Slice 78/155
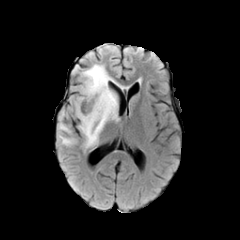
FLAIR MRI.
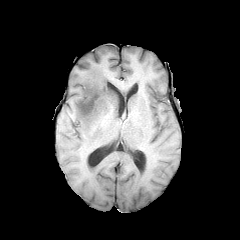
T1-weighted MRI.
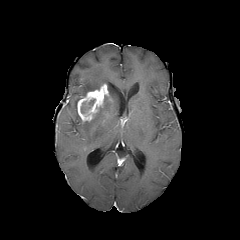
Post-contrast T1-weighted MRI.
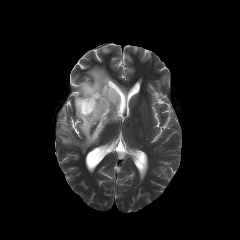
T2-weighted MR image of the same slice.
3 non-enhancing tumor core regions are bounded by <bbox>104, 85, 114, 103</bbox>, <bbox>81, 84, 100, 96</bbox>, <bbox>80, 99, 94, 112</bbox>. 4 edema regions are bounded by <bbox>79, 93, 118, 148</bbox>, <bbox>58, 119, 69, 132</bbox>, <bbox>59, 134, 73, 145</bbox>, <bbox>81, 64, 126, 89</bbox>. The enhancing tumor is located at <bbox>77, 83, 109, 121</bbox>.